CT. Slice 70/168.

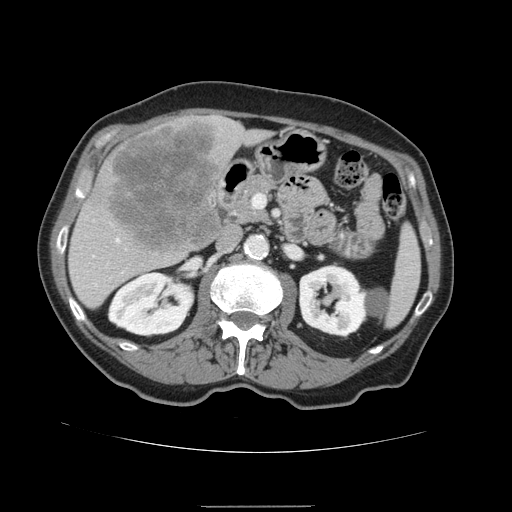 Spleen = 387,228,420,324.